Brain; Field of view 240 mm wide, 1.00 mm slice spacing
FLAIR MRI.
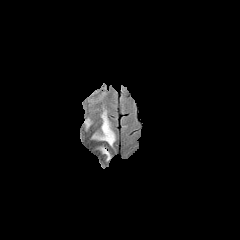
T1-weighted MR.
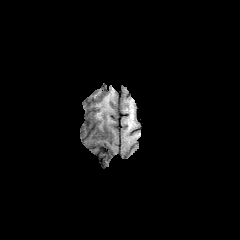
Post-contrast T1-weighted MR.
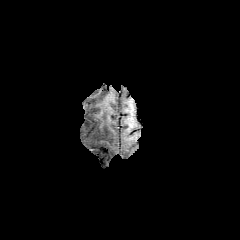
T2-weighted MR.
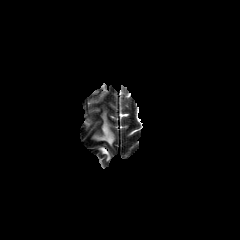
Edema: bounding box [92, 111, 115, 146], [101, 147, 110, 160].